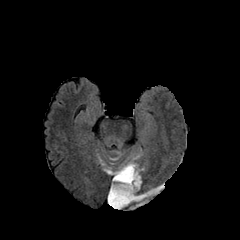
FLAIR MRI.
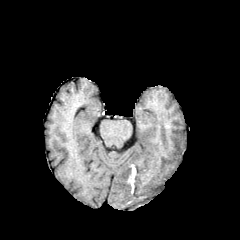
Same slice, T1-weighted MR image.
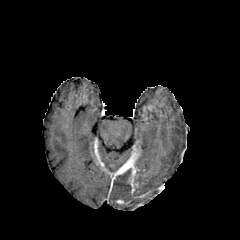
Same slice, post-contrast T1-weighted magnetic resonance.
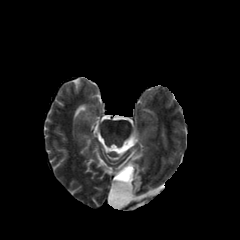
T2-weighted MRI of the same slice.
Head
Non-enhancing tumor core: rect(114, 160, 139, 192).
Edema: rect(108, 163, 157, 209).
Enhancing tumor: rect(113, 153, 137, 179).